Slice 16/51, 512x512, CT image 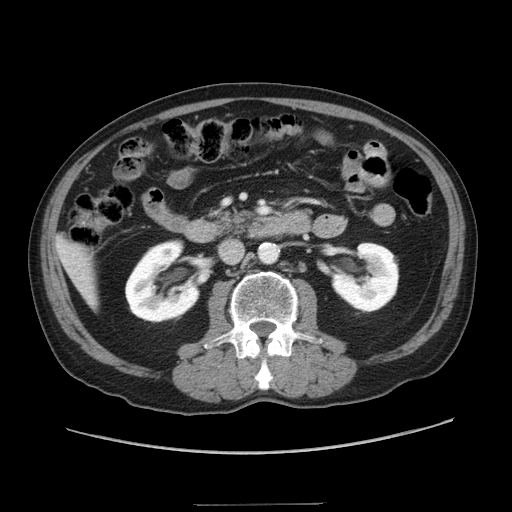 Annotated regions:
* pancreas: <box>211,211,254,236</box>